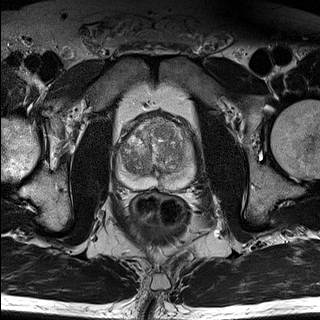
T2-weighted MR.
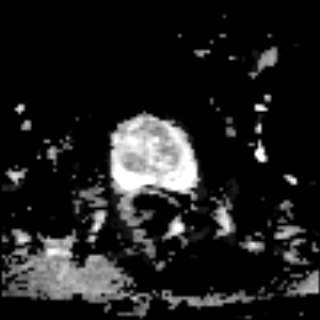
ADC MR image of the same slice.
Pelvis
The prostate transition zone is bounded by 119, 120, 193, 175. The prostate peripheral zone is located at 116, 147, 193, 186.